CT; Slice 70 of 113 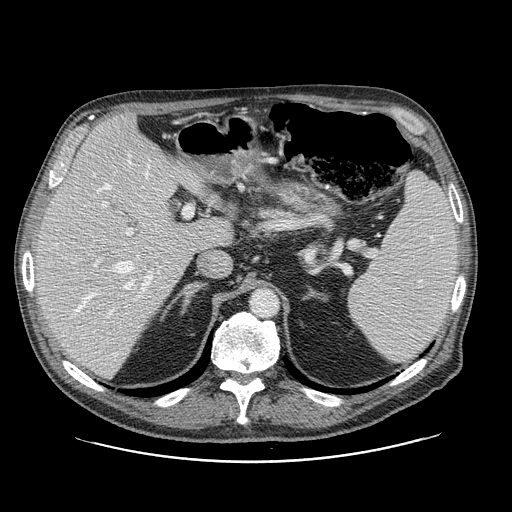
The pancreas appears at box(257, 204, 293, 217).